FLAIR MR.
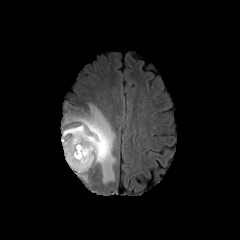
T1-weighted MR image.
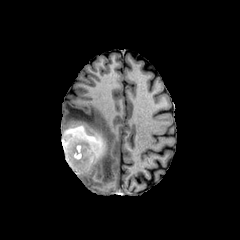
Post-contrast T1-weighted magnetic resonance.
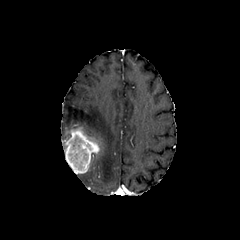
T2-weighted MR image.
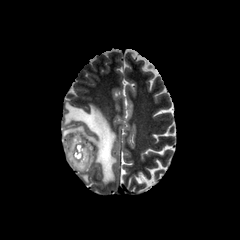
Head.
edema: [64,103,115,183] | non-enhancing tumor core: [62,135,88,170], [63,126,105,168] | enhancing tumor: [65,130,98,173]